Slice index 170 | Chest | CT
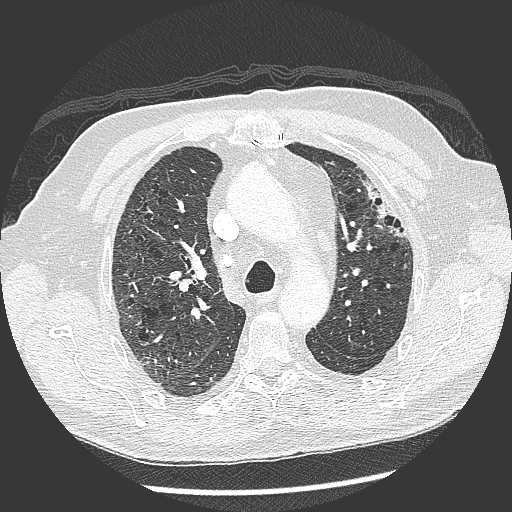

lung tumor: x1=361 y1=178 x2=406 y2=237